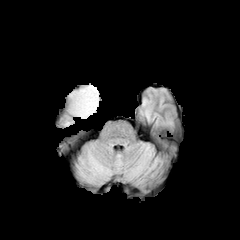
FLAIR MR image.
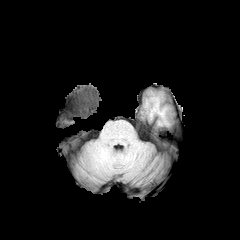
T1-weighted MR of the same slice.
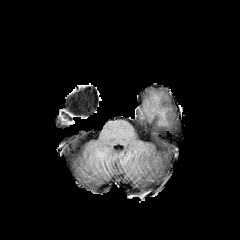
Same slice, post-contrast T1-weighted MRI.
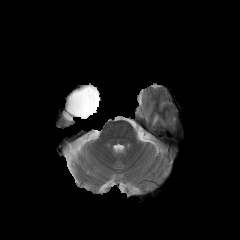
Same slice, T2-weighted MRI.
240x240.
Non-enhancing tumor core = 65 84 99 118.